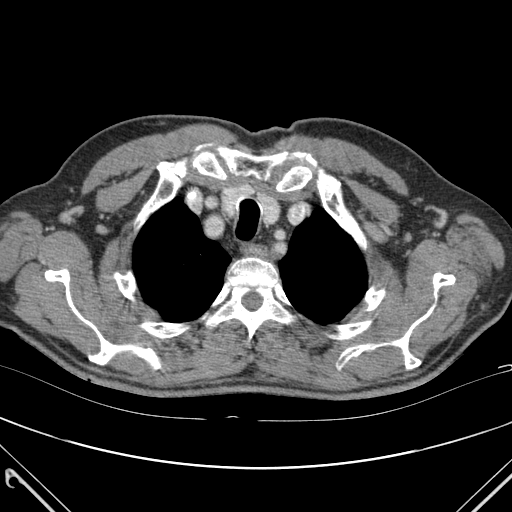
Chest; CT scan slice
Bone: bounding box x1=393, y1=306, x2=433, y2=368; x1=114, y1=272, x2=135, y2=299; x1=342, y1=344, x2=378, y2=359; x1=365, y1=288, x2=384, y2=310; x1=191, y1=144, x2=287, y2=179; x1=317, y1=170, x2=365, y2=247; x1=45, y1=269, x2=160, y2=368; x1=293, y1=153, x2=316, y2=165; x1=276, y1=166, x2=311, y2=191; x1=141, y1=323, x2=186, y2=337; x1=433, y1=273, x2=455, y2=297; x1=206, y1=258, x2=291, y2=337; x1=338, y1=321, x2=370, y2=338; x1=138, y1=161, x2=185, y2=225.
Lung: bounding box x1=133, y1=197, x2=230, y2=322; x1=279, y1=209, x2=367, y2=324.